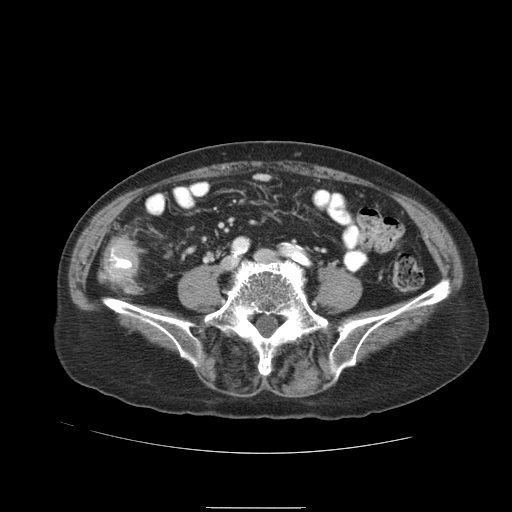 Computed tomography
Findings:
- colon tumor: bbox(97, 235, 137, 283)